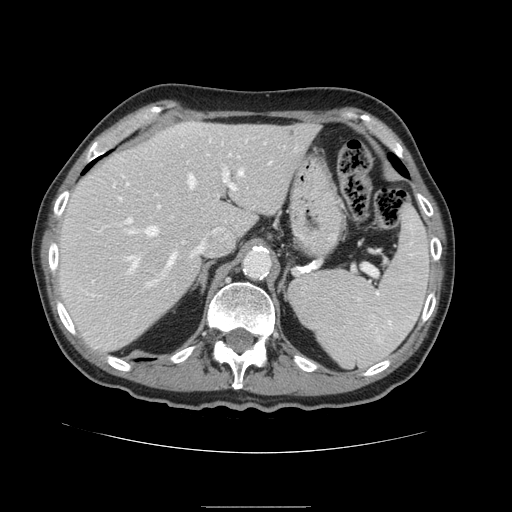 CT scan slice
The spleen appears at [289,206,429,367].